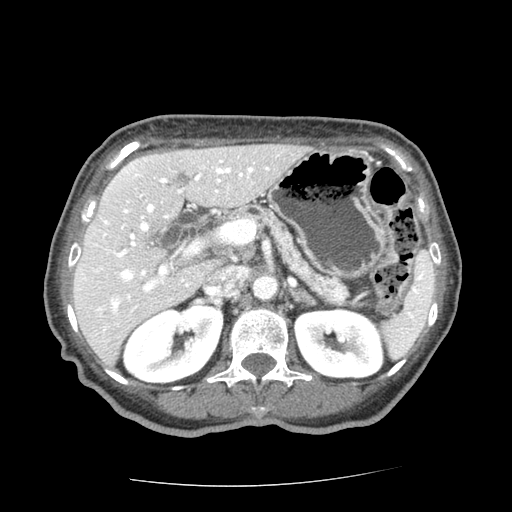 512x512 px; Computed tomography

* pancreatic tumor: box=[215, 244, 257, 259]
* pancreas: box=[229, 205, 346, 303]; box=[227, 242, 248, 246]